Brain, Slice 90/155
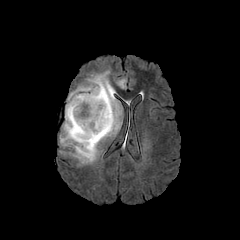
FLAIR MR image.
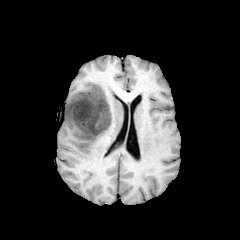
T1-weighted MR.
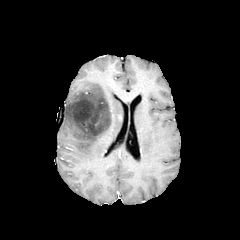
Post-contrast T1-weighted MR.
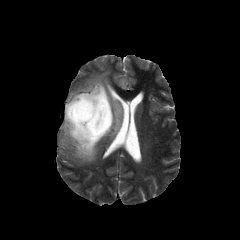
T2-weighted MR image.
{
  "non-enhancing_tumor_core": [
    "bbox=[66, 86, 120, 141]",
    "bbox=[92, 76, 113, 97]"
  ],
  "edema": [
    "bbox=[60, 71, 122, 163]"
  ]
}